FLAIR magnetic resonance.
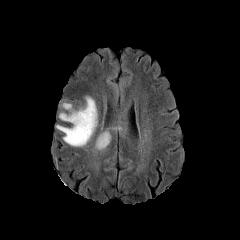
T1-weighted magnetic resonance.
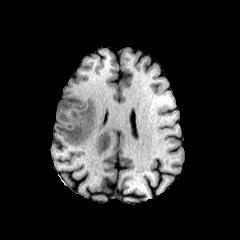
Post-contrast T1-weighted MRI.
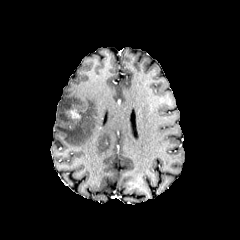
T2-weighted magnetic resonance.
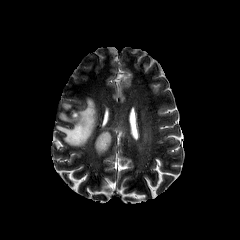
Image size 240x240
{"edema": ["(left=56, top=96, right=97, bottom=146)", "(left=62, top=103, right=72, bottom=110)", "(left=94, top=131, right=110, bottom=151)"], "enhancing_tumor": ["(left=67, top=102, right=86, bottom=119)"]}